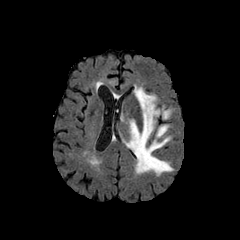
FLAIR MRI.
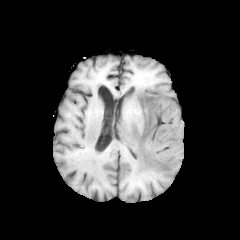
T1-weighted MR.
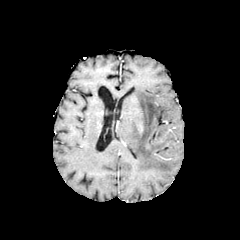
Same slice, post-contrast T1-weighted MR image.
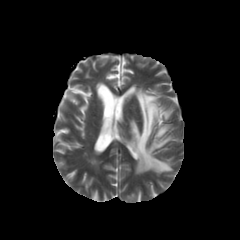
Same slice, T2-weighted magnetic resonance.
Head
Annotated regions:
• edema: [120, 85, 174, 175]